Slice 120 of 155. Brain. 240x240.
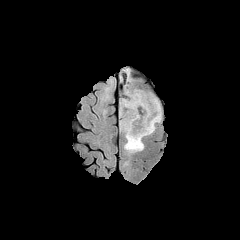
FLAIR MR image.
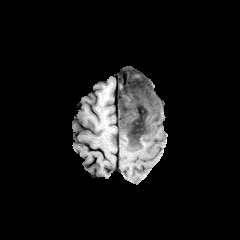
Same slice, T1-weighted MR.
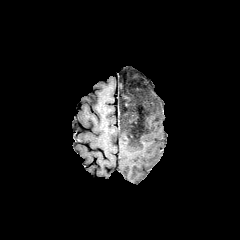
Same slice, post-contrast T1-weighted MR image.
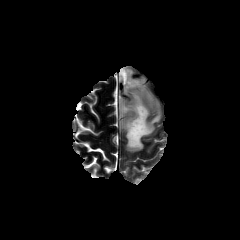
T2-weighted MR.
non-enhancing tumor core: [x1=120, y1=82, x2=155, y2=152] | edema: [x1=123, y1=84, x2=134, y2=101], [x1=119, y1=98, x2=127, y2=133], [x1=124, y1=69, x2=162, y2=142]